Slice index 106
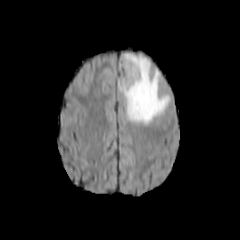
FLAIR MR.
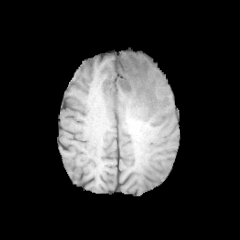
T1-weighted MR image of the same slice.
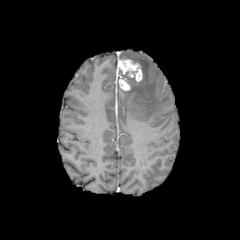
Post-contrast T1-weighted MR image.
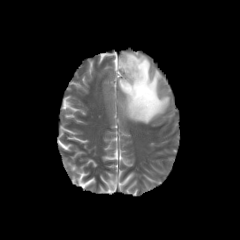
T2-weighted magnetic resonance of the same slice.
The edema appears at bbox(120, 53, 170, 124). 2 enhancing tumor regions appear at bbox(118, 78, 131, 90); bbox(118, 58, 142, 81).